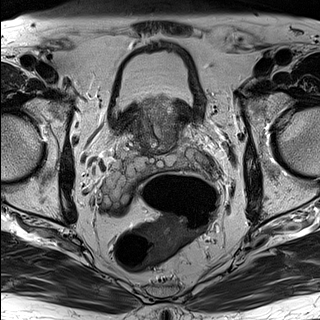
T2-weighted MR image.
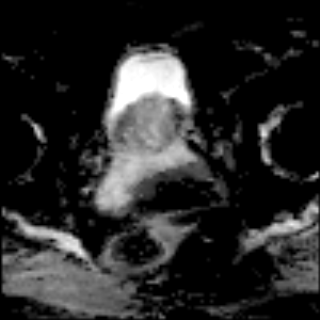
Same slice, ADC MR.
Pelvis
prostate transition zone: l=134, t=96, r=179, b=153